CT image | Abdomen | Slice 307/771
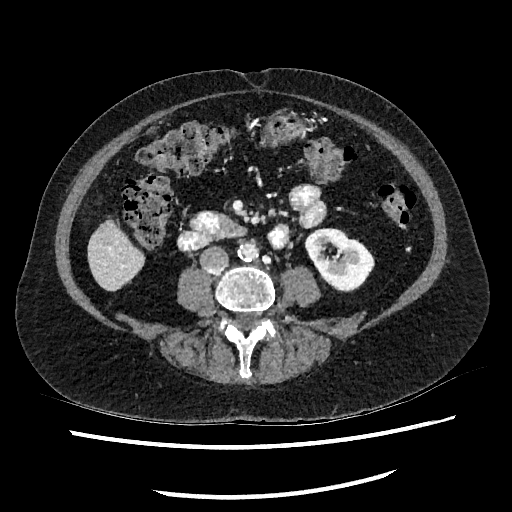
Kidney = l=306, t=224, r=373, b=289.
Liver = l=88, t=223, r=143, b=290.